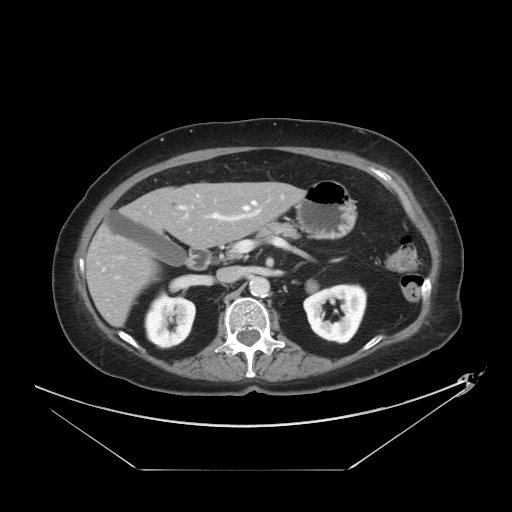
Liver | 512x512 | CT image

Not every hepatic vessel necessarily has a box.
6 hepatic vessel regions are bounded by left=282, top=196, right=283, bottom=198; left=207, top=206, right=259, bottom=220; left=179, top=206, right=185, bottom=209; left=252, top=201, right=255, bottom=204; left=186, top=215, right=187, bottom=216; left=102, top=269, right=104, bottom=270.